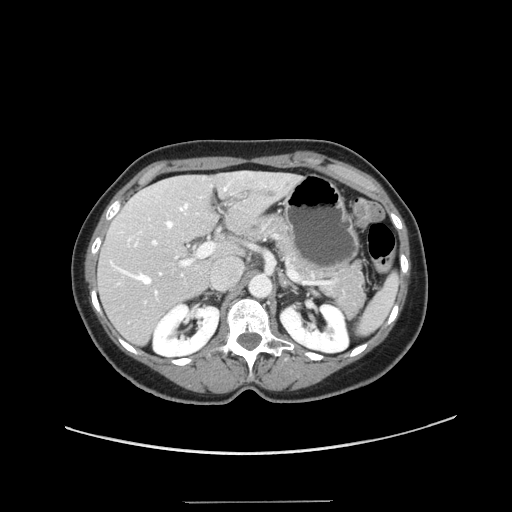

Abdomen; CT image; Image size 512x512

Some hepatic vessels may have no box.
hepatic vessel: [x1=153, y1=240, x2=156, y2=243], [x1=180, y1=204, x2=187, y2=209], [x1=155, y1=291, x2=157, y2=294], [x1=167, y1=222, x2=172, y2=227], [x1=110, y1=260, x2=111, y2=262], [x1=182, y1=260, x2=191, y2=264], [x1=135, y1=242, x2=136, y2=245], [x1=118, y1=268, x2=150, y2=282], [x1=197, y1=242, x2=214, y2=256]